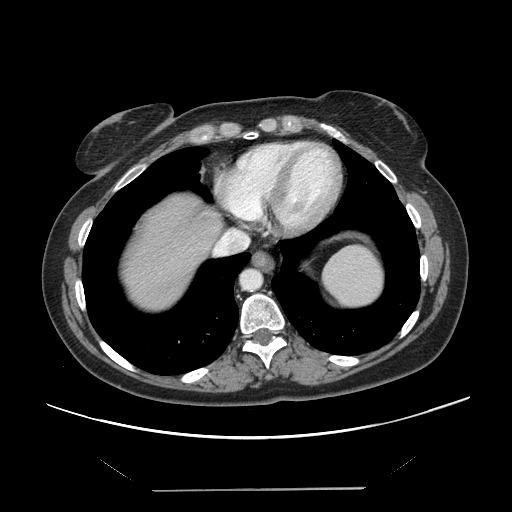

512x512, Computed tomography
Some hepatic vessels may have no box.
hepatic vessel: <box>214,230,244,254</box>